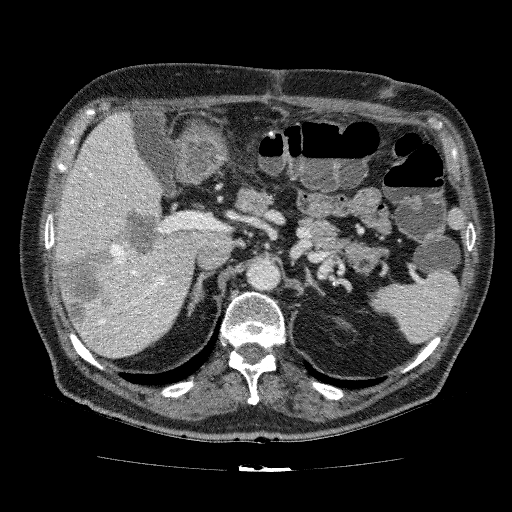
Image size 512x512, CT
Liver — 72 231 233 358, 54 111 162 257.
Focal liver lesion — 55 206 163 323.